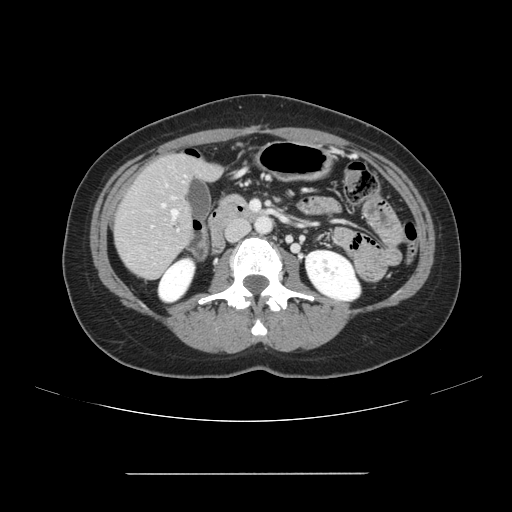 CT image, Abdomen

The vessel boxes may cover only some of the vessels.
{
  "hepatic_vessel": [
    {"x1": 172, "y1": 210, "x2": 177, "y2": 219},
    {"x1": 162, "y1": 204, "x2": 165, "y2": 206}
  ]
}